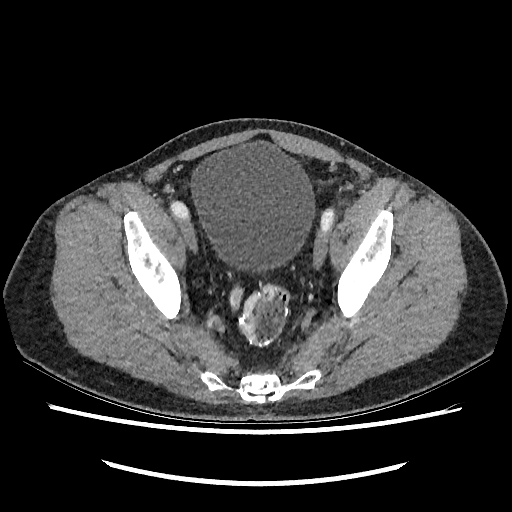

Pelvis | 512x512 px | CT image
The urinary bladder is at x1=189 y1=137 x2=314 y2=272.